CT slice; 512x512 px; Abdomen
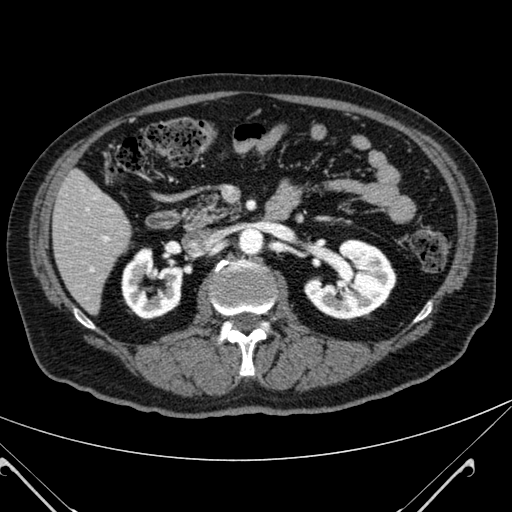
{"liver": ["left=52, top=172, right=129, bottom=311"], "kidney": ["left=305, top=240, right=394, bottom=318", "left=122, top=249, right=181, bottom=317"]}